240x240.
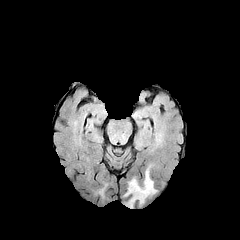
FLAIR MR image.
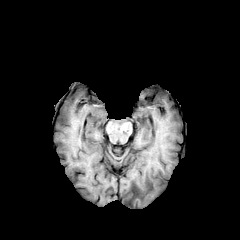
T1-weighted MR.
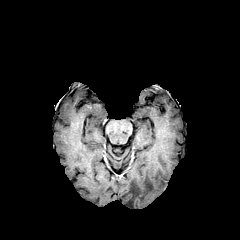
Post-contrast T1-weighted MR.
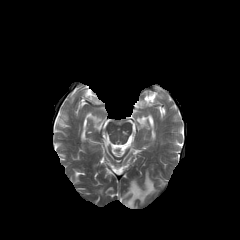
T2-weighted MR of the same slice.
Findings:
- edema: x1=123, y1=168, x2=156, y2=207